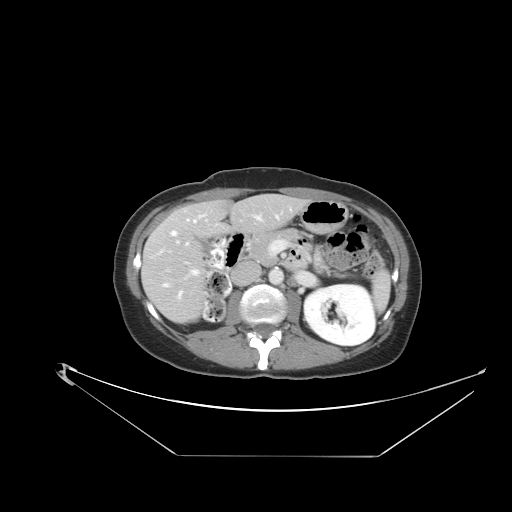

Abdomen, 512x512, CT scan slice
Pancreas at bbox(248, 228, 297, 266).